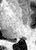 MRI slice.

Segmented structures:
• posterior hippocampus: [10,39,15,41]